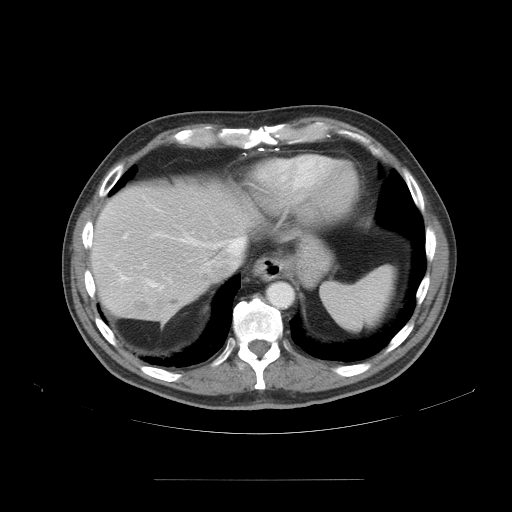 Image size 512x512 | CT slice
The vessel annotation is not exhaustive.
<segmentation>
  <hepatic_vessel>146, 200, 160, 211; 124, 235, 126, 238; 204, 260, 214, 264; 144, 279, 163, 290; 143, 196, 145, 199; 152, 232, 170, 237; 229, 260, 236, 265; 177, 233, 243, 257; 118, 272, 131, 283</hepatic_vessel>
  <liver_tumor>170, 297, 180, 304; 131, 297, 151, 309</liver_tumor>
</segmentation>